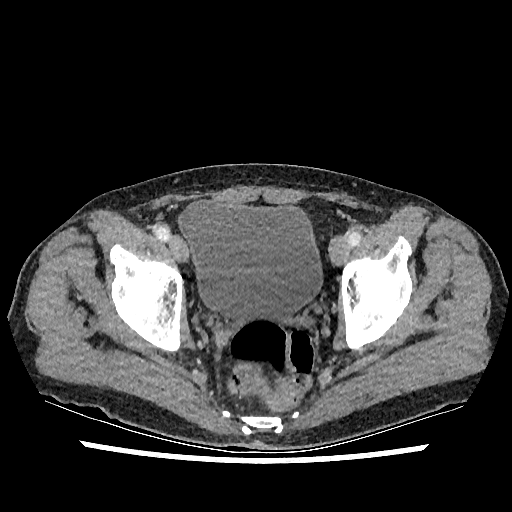 CT slice
The urinary bladder appears at left=180, top=199, right=322, bottom=333.